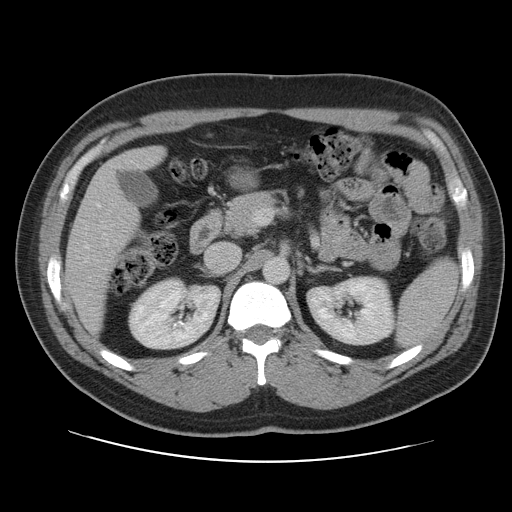
CT image
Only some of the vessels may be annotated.
<segmentation>
  <hepatic_vessel>rect(108, 161, 113, 166); rect(96, 307, 98, 310); rect(94, 312, 99, 318); rect(82, 320, 85, 321); rect(85, 245, 88, 248); rect(97, 203, 99, 206); rect(88, 325, 97, 330); rect(104, 226, 106, 227)</hepatic_vessel>
</segmentation>